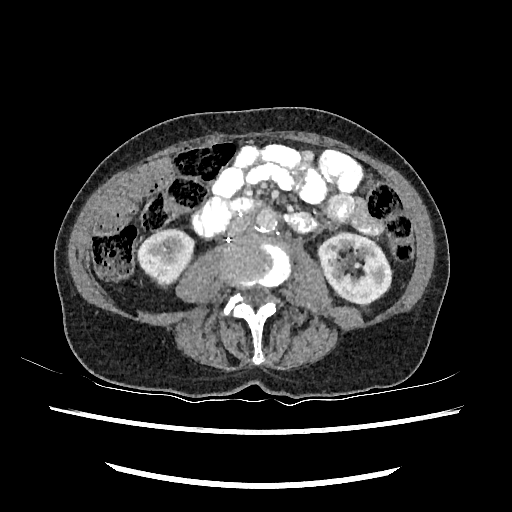

CT scan slice
2 kidney regions are located at 138 230 193 282, 319 232 390 303.